Slice index 461. CT image.

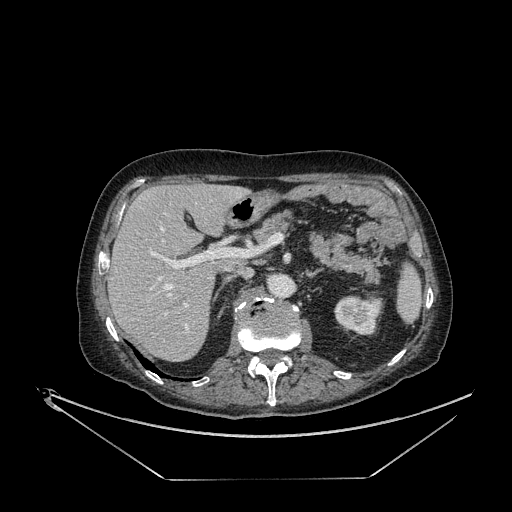

The kidney is at left=334, top=296, right=381, bottom=334. The liver appears at left=108, top=183, right=250, bottom=361.